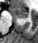
38x43. Magnetic resonance. Hippocampus.
<segmentation>
  <anterior_hippocampus>[11, 8, 28, 18]</anterior_hippocampus>
</segmentation>